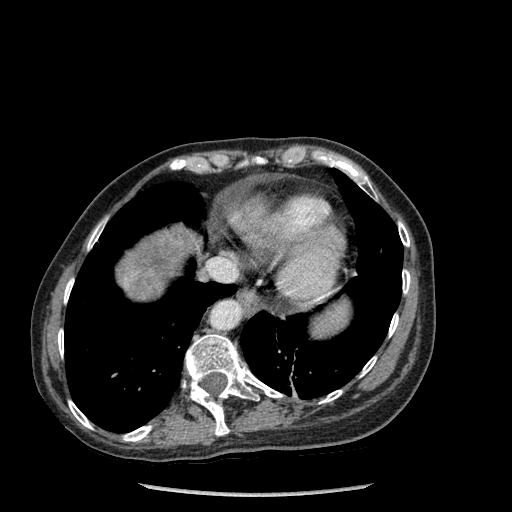

512x512 px. Computed tomography.
2 lung regions appear at <box>64,182,236,432</box>, <box>240,169,403,398</box>. 13 bone regions are bounded by <box>57,329,63,357</box>, <box>398,221,409,246</box>, <box>319,390,342,403</box>, <box>87,219,106,250</box>, <box>123,425,151,441</box>, <box>185,334,282,435</box>, <box>402,269,410,293</box>, <box>255,158,264,163</box>, <box>329,158,373,194</box>, <box>360,356,376,377</box>, <box>68,400,93,429</box>, <box>63,278,74,303</box>, <box>389,313,398,337</box>. 2 liver regions are located at <box>226,197,265,227</box>, <box>116,226,202,300</box>.